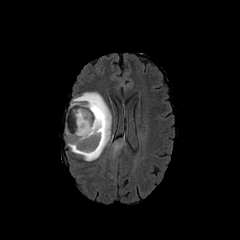
FLAIR MRI.
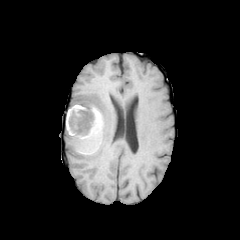
T1-weighted magnetic resonance of the same slice.
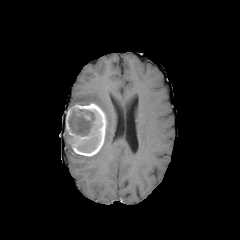
Post-contrast T1-weighted MR image.
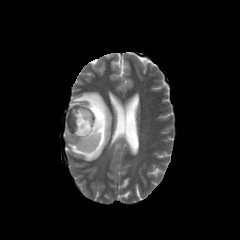
T2-weighted magnetic resonance.
Image size 240x240. Head.
The edema is located at x1=67 y1=92 x2=112 y2=161. 2 enhancing tumor regions appear at x1=81 y1=111 x2=90 y2=120, x1=65 y1=103 x2=107 y2=156. 2 non-enhancing tumor core regions appear at x1=69 y1=109 x2=99 y2=135, x1=79 y1=136 x2=98 y2=150.